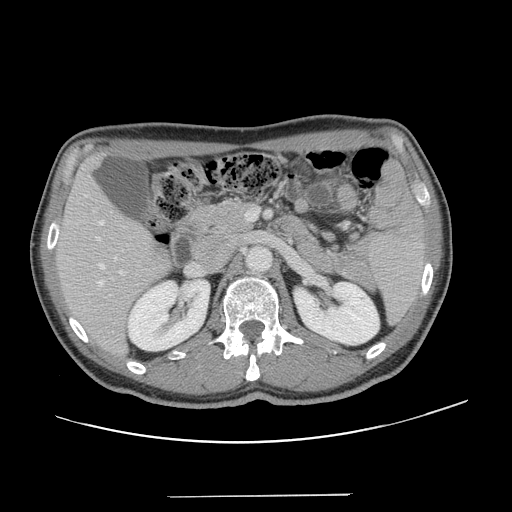 CT scan slice
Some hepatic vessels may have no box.
Segmented structures:
- hepatic vessel: x1=84, y1=195, x2=86, y2=196; x1=99, y1=263, x2=104, y2=268; x1=114, y1=256, x2=116, y2=259; x1=97, y1=237, x2=100, y2=240; x1=118, y1=270, x2=123, y2=273; x1=99, y1=221, x2=103, y2=224; x1=97, y1=281, x2=103, y2=285